Slice index 125 | 512x512 px | CT scan slice 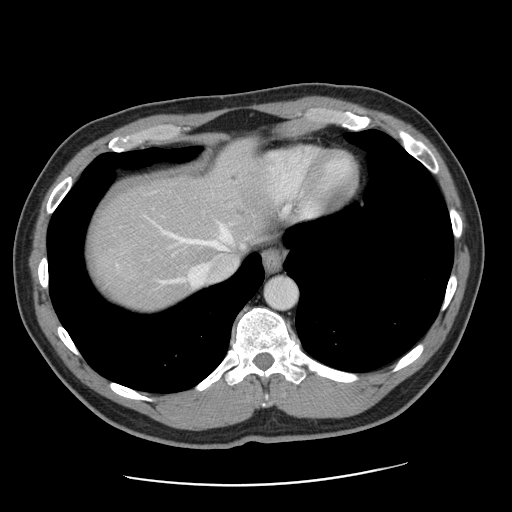

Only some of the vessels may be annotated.
2 hepatic vessel regions are bounded by (179,239,182,240), (161,224,246,287). 2 liver tumor regions are bounded by (229,172,239,182), (233,204,247,217).